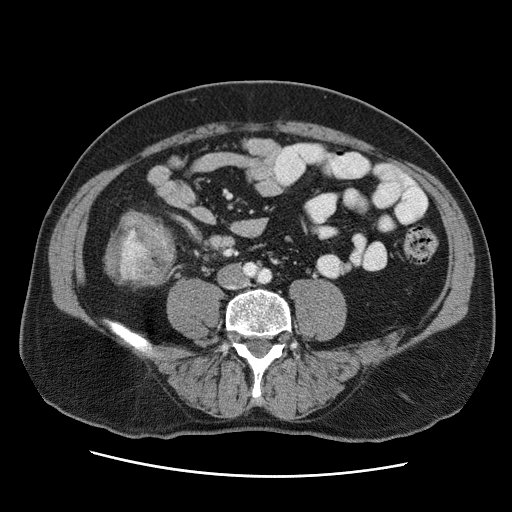

CT
<segmentation>
  <colon_tumor><box>105,211,175,282</box></colon_tumor>
</segmentation>